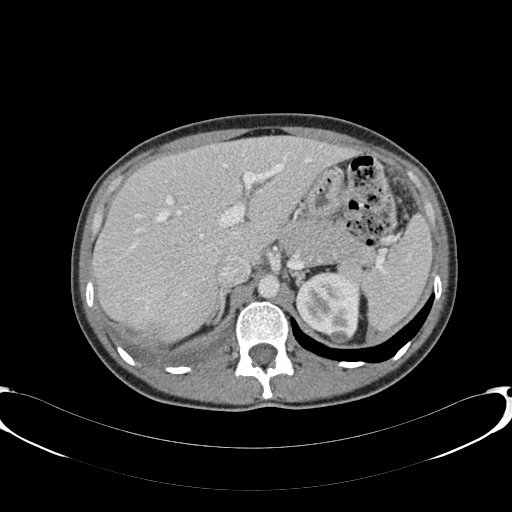 CT scan slice

The kidney is at region(297, 274, 358, 343). The liver lies within region(92, 137, 358, 342).